FLAIR MRI.
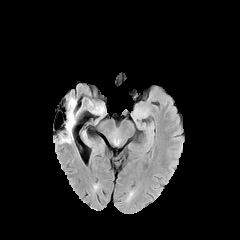
T1-weighted MR.
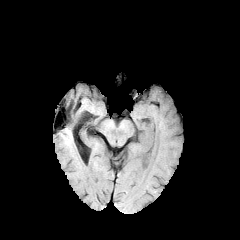
Post-contrast T1-weighted MR image.
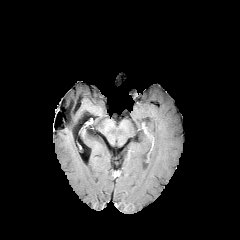
T2-weighted MR.
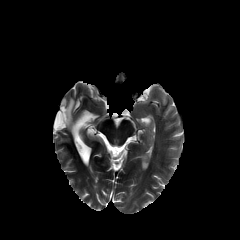
Brain; 240x240
edema:
  - x1=65, y1=96, x2=78, y2=135